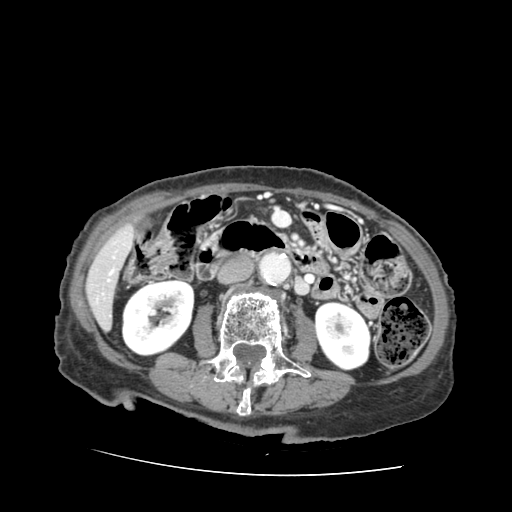
CT image, 512x512 px

The pancreas is bounded by box=[249, 215, 259, 222].